512x512; CT scan slice

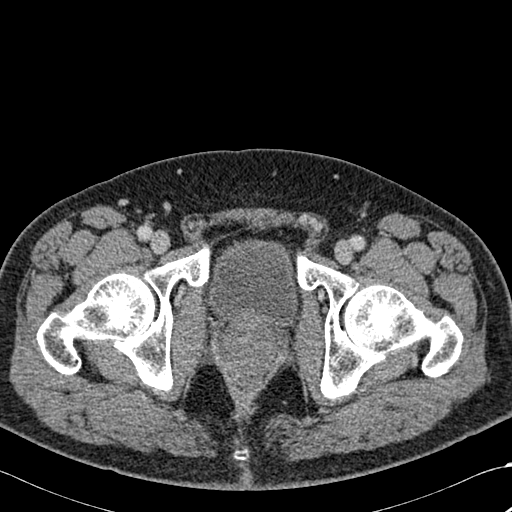

Bone: [x1=37, y1=248, x2=209, y2=390], [x1=297, y1=256, x2=462, y2=398].